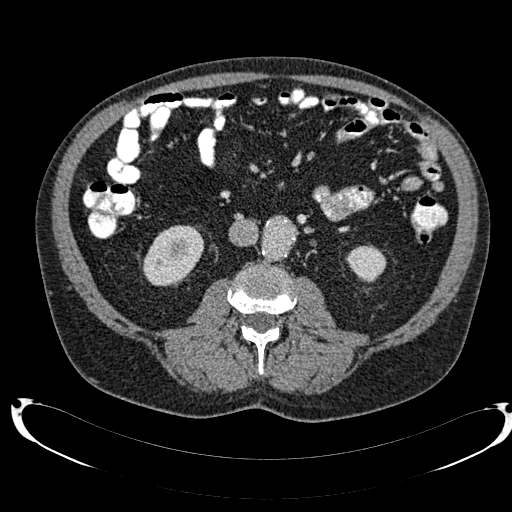

CT slice; 512x512 px

Kidney: 143 225 203 285, 347 246 385 281.